FLAIR MRI.
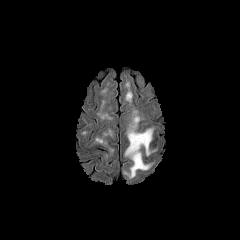
T1-weighted MRI.
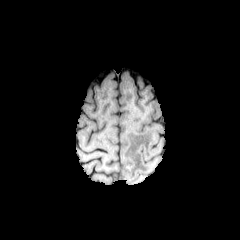
Post-contrast T1-weighted MRI.
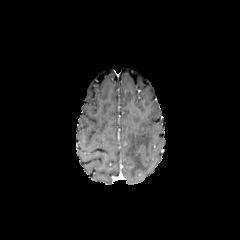
T2-weighted MR.
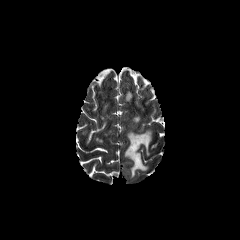
Brain, 240x240
{
  "edema": [
    "(126,92,132,102)",
    "(125,129,152,178)"
  ]
}